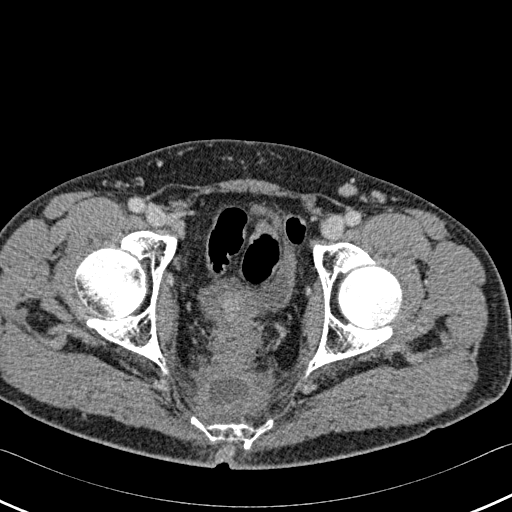

CT slice; Pelvis

<segmentation>
  <bone>box=[75, 231, 176, 373]; box=[305, 243, 402, 376]; box=[191, 417, 272, 448]</bone>
  <urinary_bladder>box=[199, 246, 295, 320]; box=[268, 224, 277, 234]</urinary_bladder>
</segmentation>